Slice index 610 | Abdomen | CT scan slice 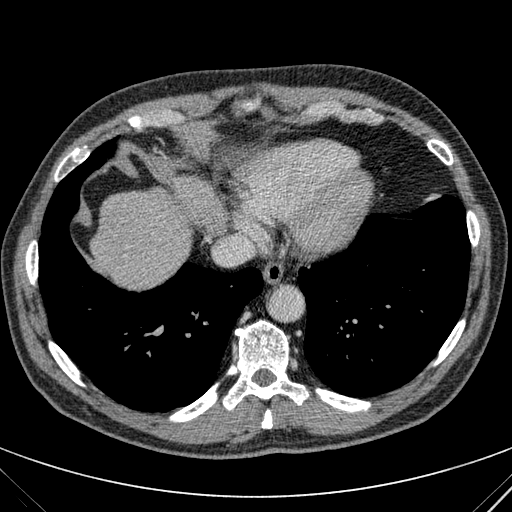
liver: [92, 176, 225, 287]